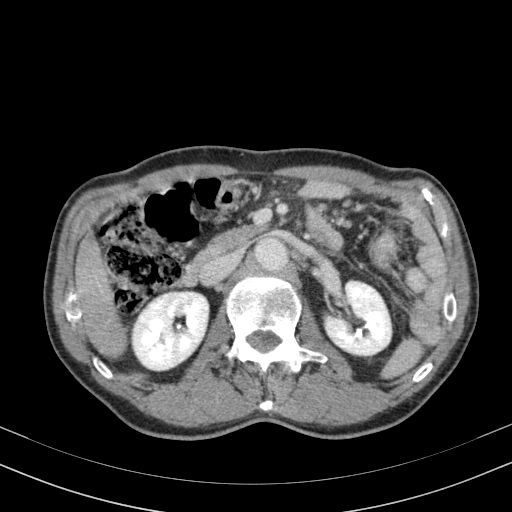 512x512 px | CT | Abdomen
2 kidney regions are located at [x1=133, y1=293, x2=207, y2=369], [x1=326, y1=282, x2=390, y2=354]. The liver is located at [x1=76, y1=230, x2=126, y2=361].